Field of view 400x400 mm, MR image, 320x320 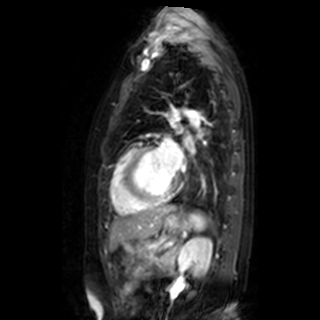 left atrium: 185,135,192,149; 161,139,182,170; 175,124,182,132